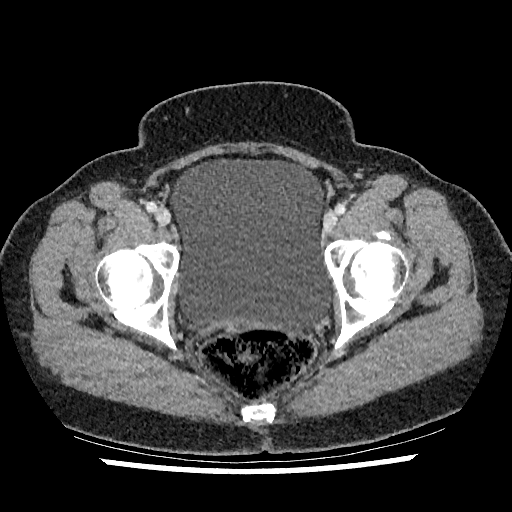

CT image | 512x512 | Lower abdomen

urinary_bladder:
  - bbox=[171, 158, 333, 332]